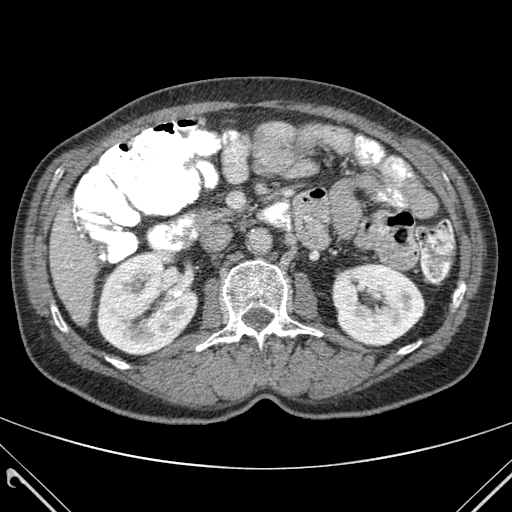 CT scan slice
2 kidney regions appear at left=334, top=265, right=423, bottom=344; left=98, top=250, right=196, bottom=353. 5 bone regions are bounded by left=106, top=357, right=128, bottom=368; left=196, top=260, right=322, bottom=350; left=398, top=344, right=418, bottom=353; left=52, top=306, right=66, bottom=330; left=453, top=284, right=465, bottom=305. The liver is bounded by left=50, top=203, right=96, bottom=321.